Abdomen, CT image, Image size 512x512

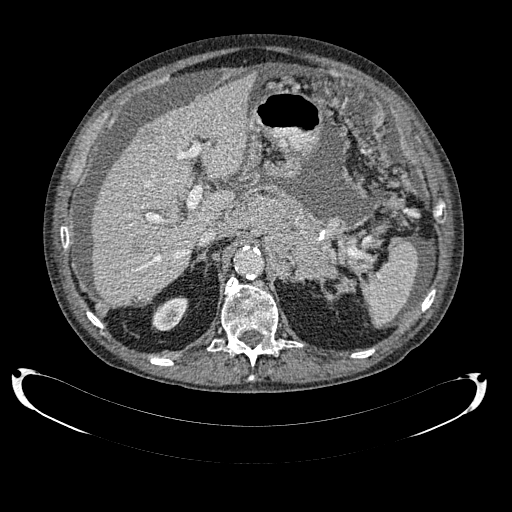 <segmentation>
  <kidney>region(153, 298, 187, 330)</kidney>
  <liver>region(91, 73, 255, 307)</liver>
  <hepatic_lesion>region(133, 241, 141, 253); region(137, 125, 153, 145)</hepatic_lesion>
</segmentation>